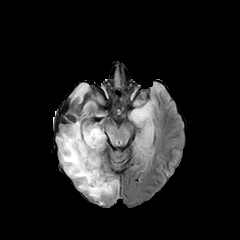
FLAIR magnetic resonance.
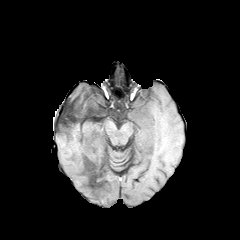
Same slice, T1-weighted MRI.
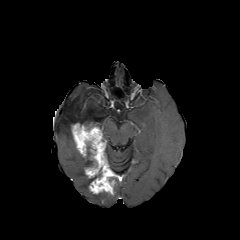
Post-contrast T1-weighted MR.
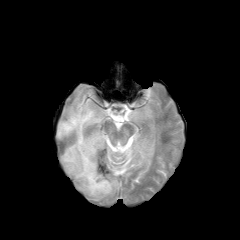
T2-weighted MRI.
240x240 px.
Segmented structures:
- non-enhancing tumor core: bbox=[83, 146, 94, 167]; bbox=[65, 111, 91, 131]; bbox=[100, 146, 121, 183]
- enhancing tumor: bbox=[72, 123, 115, 193]
- edema: bbox=[136, 138, 148, 150]; bbox=[66, 91, 96, 127]; bbox=[57, 124, 111, 200]; bbox=[129, 102, 151, 123]